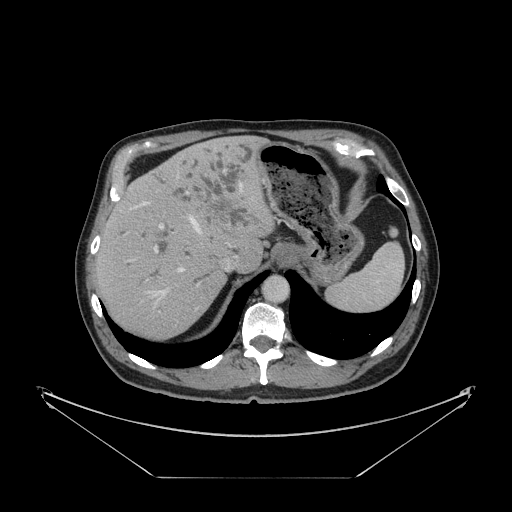
Computed tomography. Liver. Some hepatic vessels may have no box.
The liver tumor is at 203:195:241:229. 8 hepatic vessel regions appear at 131:202:147:208, 154:247:157:251, 239:183:241:190, 225:266:228:270, 177:268:182:271, 159:224:162:228, 145:290:165:297, 189:218:199:231.